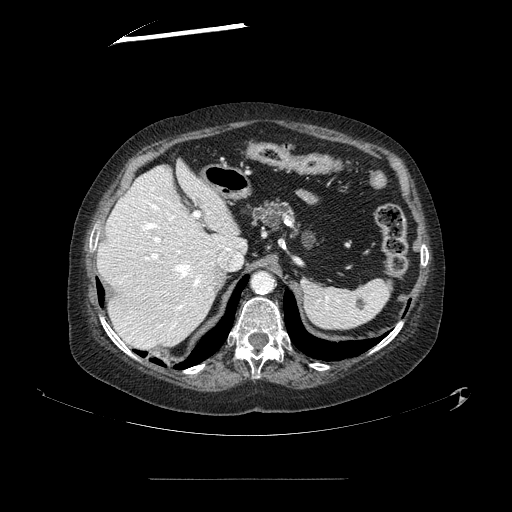
CT scan slice

The pancreas is at x1=249 y1=199 x2=293 y2=227.